FLAIR MR image.
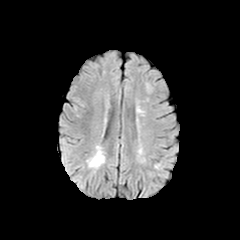
T1-weighted MR image.
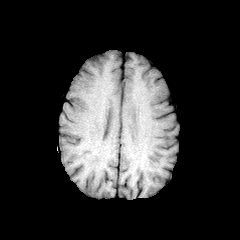
Post-contrast T1-weighted MR.
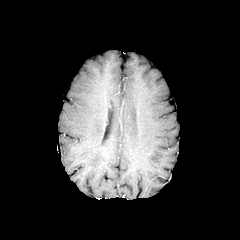
T2-weighted MRI.
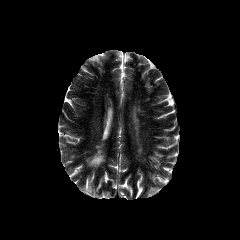
Head
<segmentation>
  <edema>88,151,104,167</edema>
</segmentation>